CT scan slice. Field of view 475 mm wide, 2.50 mm slice spacing. 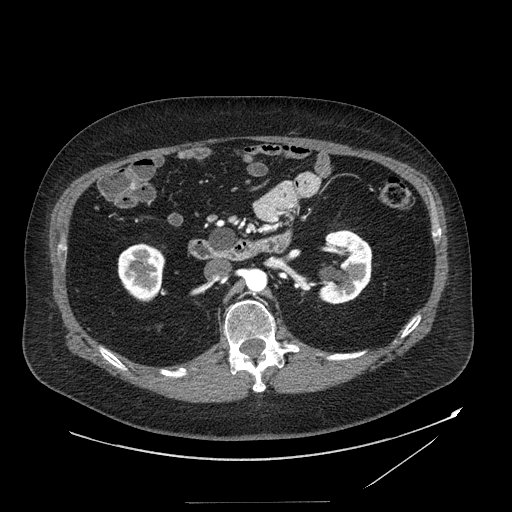
{"pancreatic_tumor": ["rect(210, 228, 234, 251)"], "pancreas": ["rect(207, 226, 235, 253)"]}